512x512. CT. Slice 54/205.
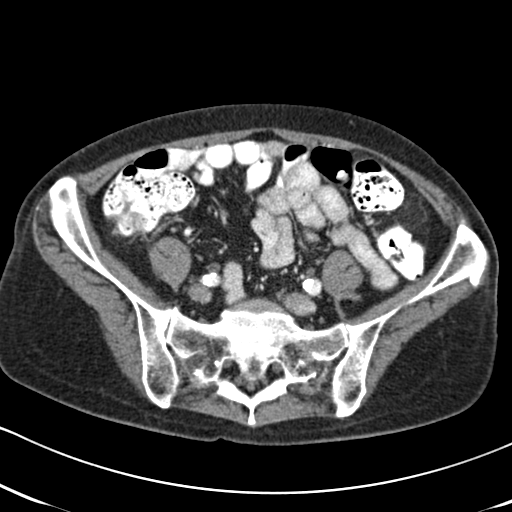
Colon tumor — <box>110,202,143,229</box>.